CT image.
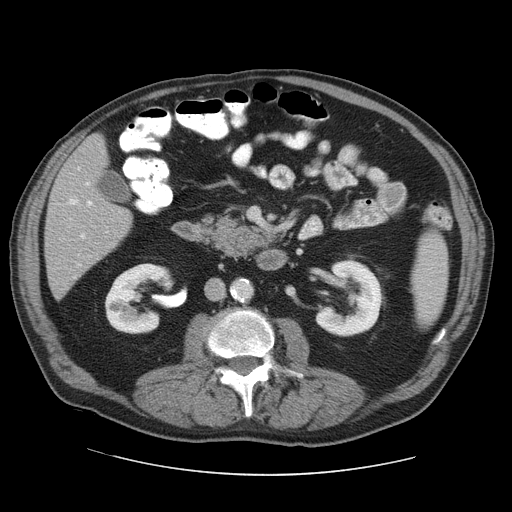
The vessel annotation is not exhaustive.
Hepatic vessel: bounding box (x1=87, y1=201, x2=91, y2=205), (x1=86, y1=182, x2=88, y2=185), (x1=70, y1=199, x2=76, y2=204).